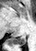

MR. Hippocampus.

The posterior hippocampus appears at l=11, t=35, r=25, b=45.